CT scan slice.

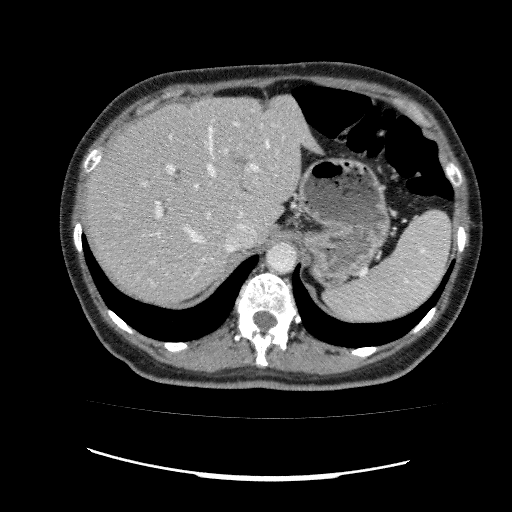

Annotated regions:
* liver: <box>83,94,324,304</box>